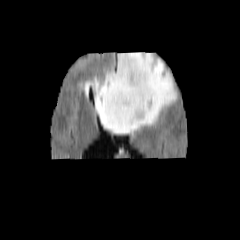
FLAIR MRI.
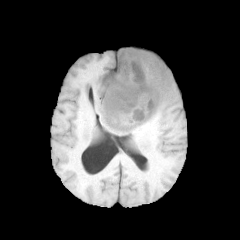
T1-weighted MRI of the same slice.
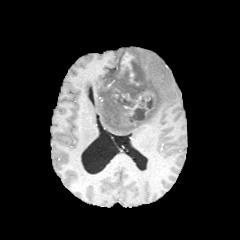
Post-contrast T1-weighted MR.
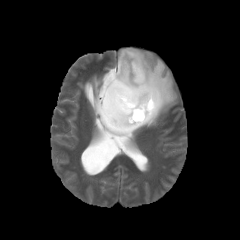
Same slice, T2-weighted MR image.
The edema is at bbox=[95, 48, 178, 134]. The non-enhancing tumor core is bounded by bbox=[102, 51, 157, 127]. The enhancing tumor lies within bbox=[121, 53, 133, 68].